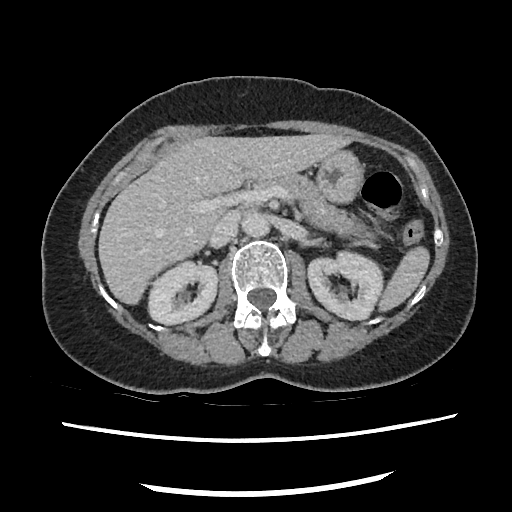

CT scan slice. Pancreas: [264, 174, 369, 235].